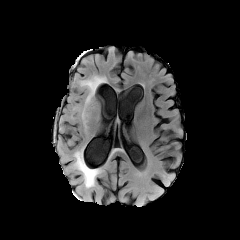
FLAIR MR.
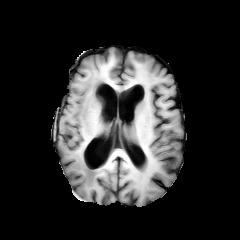
Same slice, T1-weighted MR image.
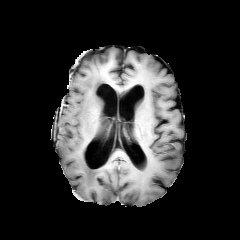
Post-contrast T1-weighted MR image of the same slice.
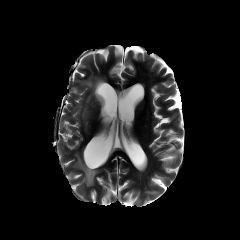
Same slice, T2-weighted MRI.
2 edema regions are bounded by x1=66 y1=149 x2=99 y2=188, x1=81 y1=77 x2=103 y2=101.